Computed tomography | Abdomen

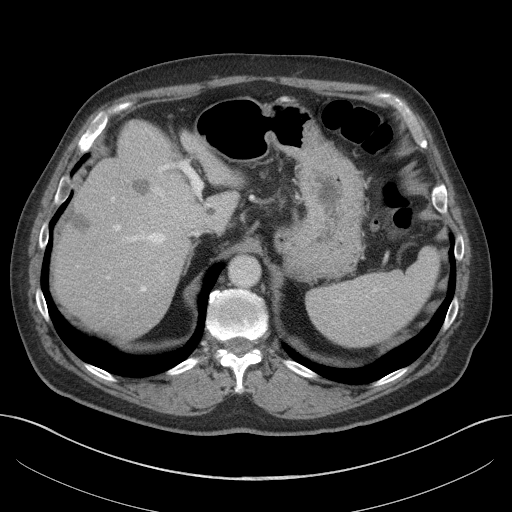 liver:
  - (53,121,247,339)
liver_lesion:
  - (207,208,215,216)
  - (72,213,90,233)
  - (134,178,151,194)